CT scan slice, Abdomen, Slice 38 of 99

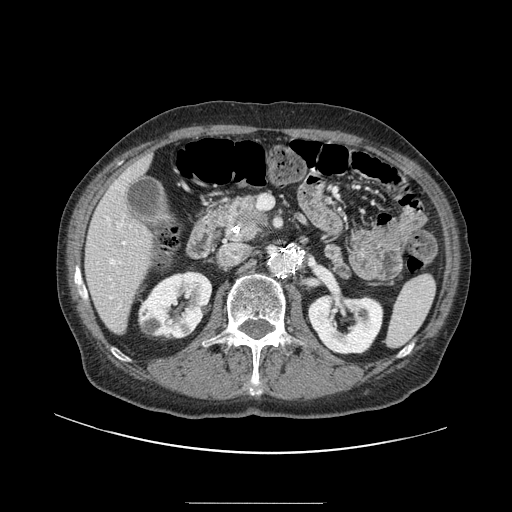 <segmentation>
  <pancreatic_tumor>region(233, 209, 263, 223)</pancreatic_tumor>
  <pancreas>region(325, 244, 350, 276); region(222, 196, 269, 240)</pancreas>
</segmentation>